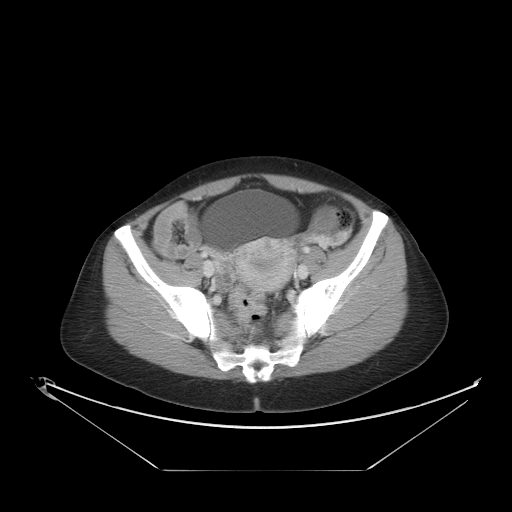 CT. 512x512. The colon tumor lies within (x1=229, y1=285, x2=267, y2=322).